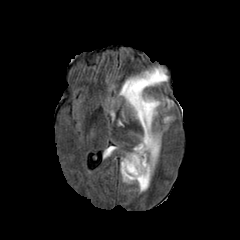
FLAIR MR.
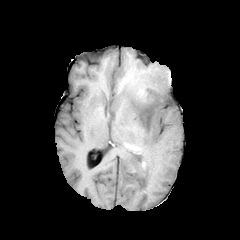
T1-weighted MR image.
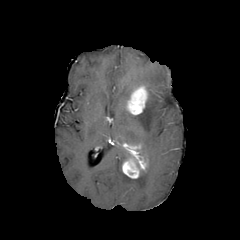
Post-contrast T1-weighted MRI of the same slice.
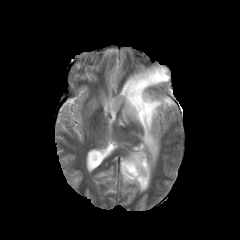
Same slice, T2-weighted MR.
Head
Annotated regions:
- non-enhancing tumor core: 133 160 147 174
- edema: 120 94 173 191, 119 66 168 102
- enhancing tumor: 127 84 147 114, 122 150 144 178